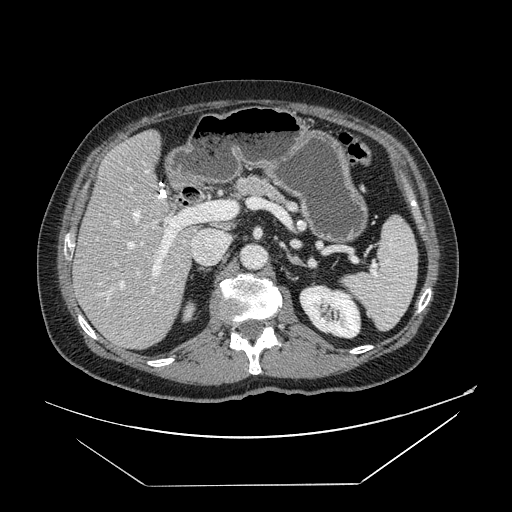
Computed tomography
{
  "pancreas": [
    "231:176:288:204"
  ]
}